320x320, MR image

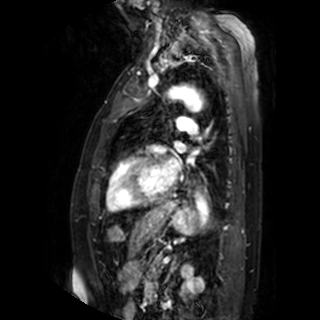

{
  "left_atrium": [
    "box(163, 159, 177, 182)",
    "box(175, 142, 185, 152)"
  ]
}